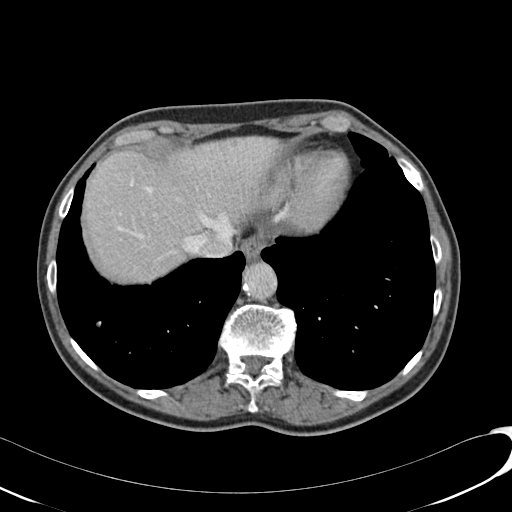 CT scan slice
Liver — bbox(84, 137, 281, 281).
Focal liver lesion — bbox(218, 144, 226, 151).